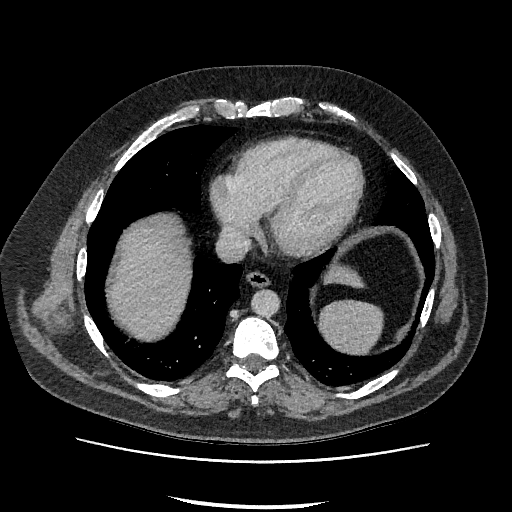
CT

Liver at 110,217,189,338; 325,267,362,286.